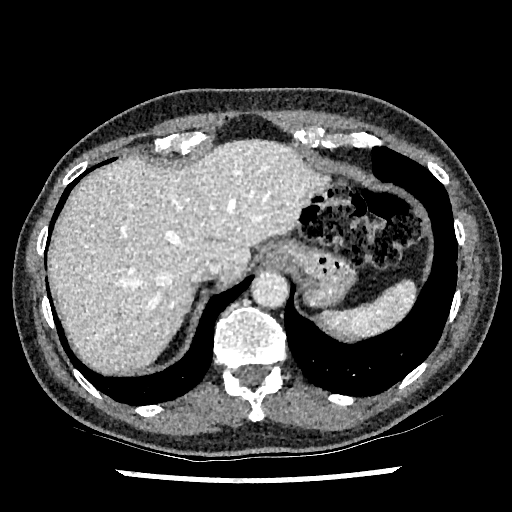 CT slice

Liver: rect(48, 139, 326, 373).